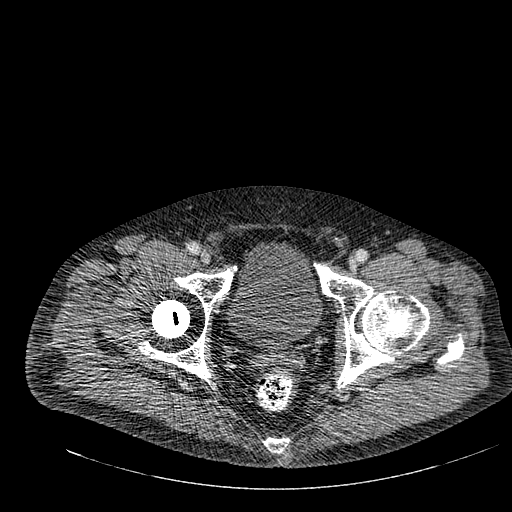
CT image; Lower abdomen
The urinary bladder is bounded by 227 242 322 350.